FLAIR MR image.
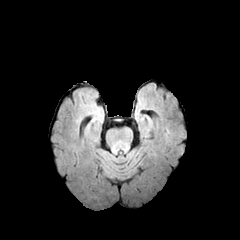
T1-weighted MR image.
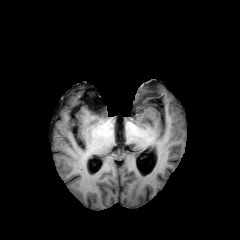
Post-contrast T1-weighted MRI.
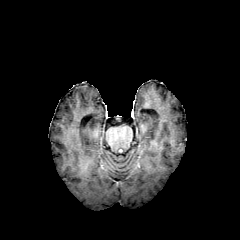
T2-weighted magnetic resonance.
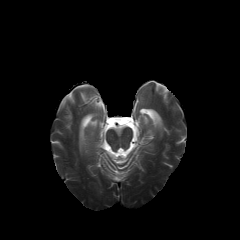
Head, Image size 240x240
Annotated regions:
* non-enhancing tumor core: box(125, 129, 130, 143)
* edema: box(140, 115, 152, 137)